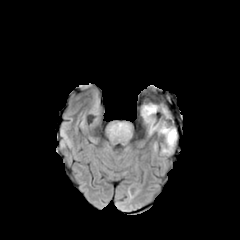
FLAIR MR.
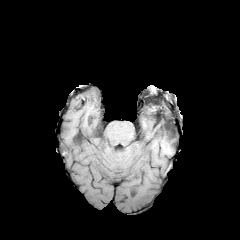
T1-weighted MRI.
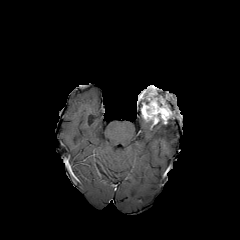
Post-contrast T1-weighted magnetic resonance.
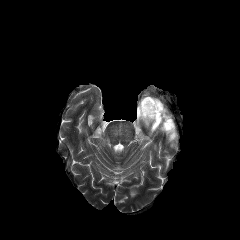
T2-weighted MRI.
Enhancing tumor: 141,99,169,125.
Edema: 146,120,177,146.
Non-enhancing tumor core: 151,113,170,127.